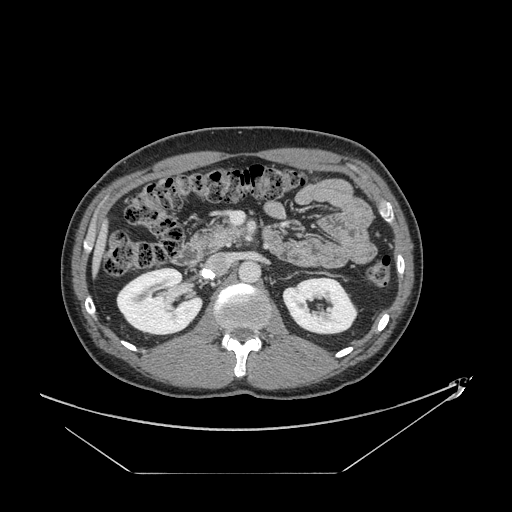
512x512. CT slice.

Findings:
• pancreas: rect(195, 223, 246, 252)